240x240
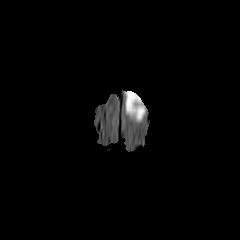
FLAIR magnetic resonance.
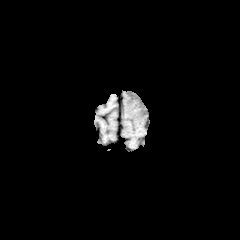
T1-weighted MRI.
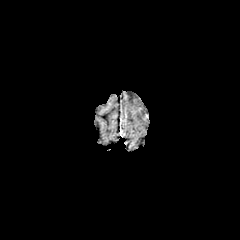
Same slice, post-contrast T1-weighted MR.
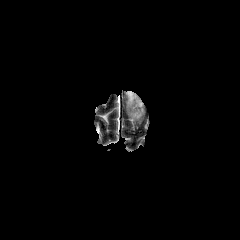
T2-weighted MR of the same slice.
The edema is bounded by box=[125, 91, 145, 123].